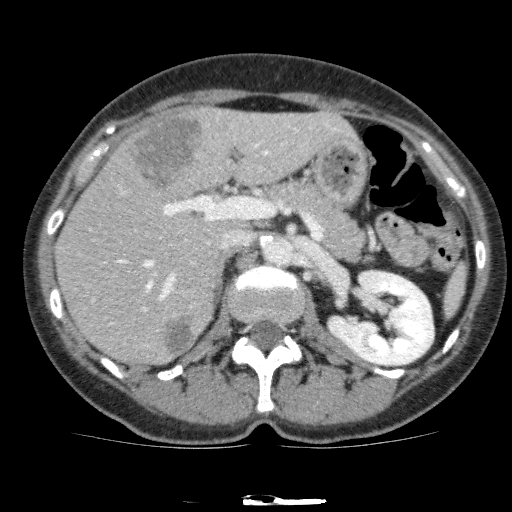
512x512, CT slice

Hepatic lesion — 162,311,195,355; 122,111,203,192.
Liver — 55,107,360,361.
Kidney — 329,271,433,364.